Computed tomography; Slice index 83; 512x512 px 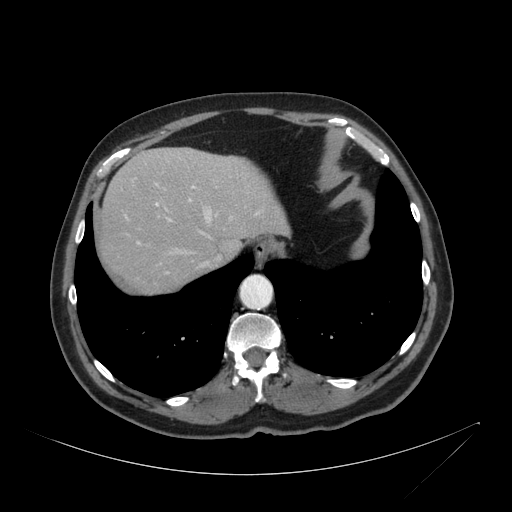

Liver = (100, 148, 289, 292).